CT image | Field of view 477 mm wide, 5.00 mm slice spacing 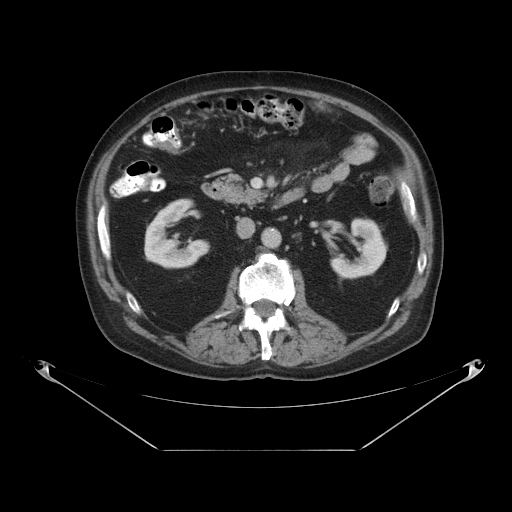 Colon tumor at {"x1": 155, "y1": 141, "x2": 177, "y2": 153}.